CT, Slice index 83 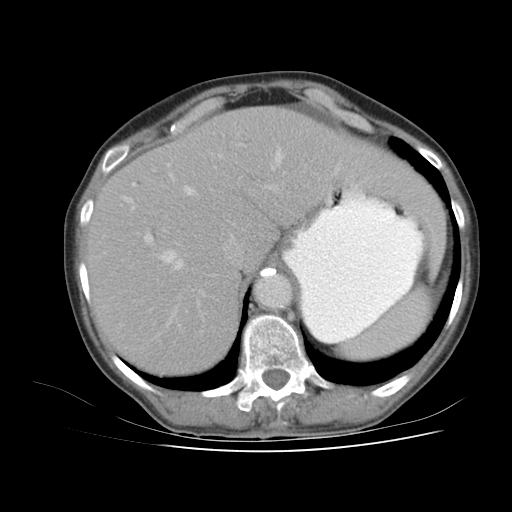 <segmentation>
  <spleen>left=341, top=290, right=432, bottom=360</spleen>
</segmentation>